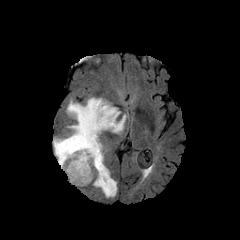
FLAIR MR image.
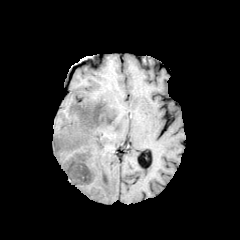
T1-weighted MR.
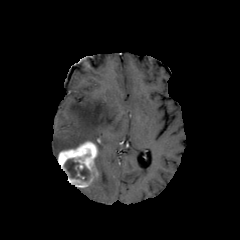
Post-contrast T1-weighted magnetic resonance.
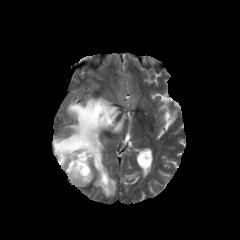
T2-weighted MR image.
Annotated regions:
• edema: <bbox>53, 97, 126, 197</bbox>
• non-enhancing tumor core: <bbox>80, 167, 89, 180</bbox>, <bbox>65, 159, 78, 177</bbox>
• enhancing tumor: <bbox>57, 141, 98, 187</bbox>